Image size 240x240
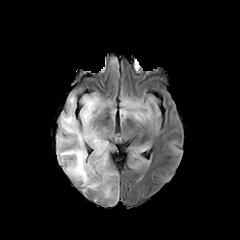
FLAIR MR image.
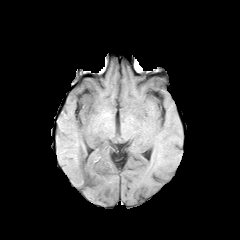
T1-weighted MR.
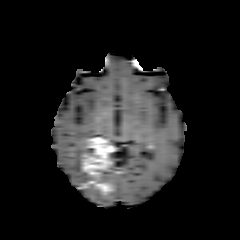
Post-contrast T1-weighted MRI of the same slice.
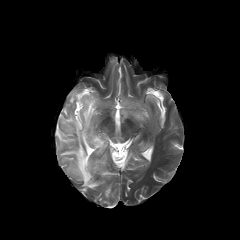
T2-weighted magnetic resonance.
Edema: bounding box left=132, top=108, right=147, bottom=121; left=56, top=90, right=101, bottom=183; left=104, top=165, right=114, bottom=183.
Non-enhancing tumor core: bounding box left=84, top=139, right=111, bottom=195.
Enhancing tumor: bounding box left=82, top=154, right=90, bottom=172; left=87, top=137, right=114, bottom=169; left=91, top=180, right=110, bottom=195.